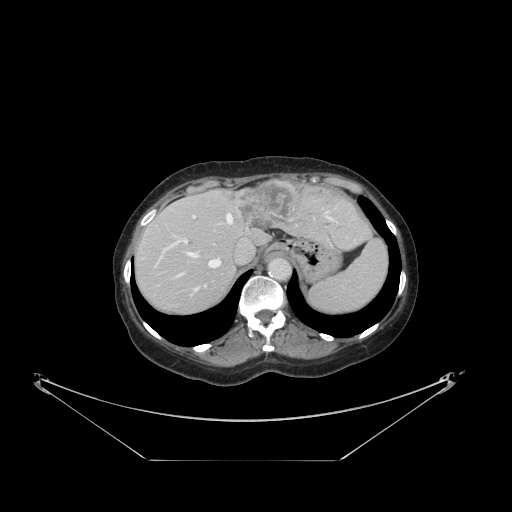
Liver; Computed tomography

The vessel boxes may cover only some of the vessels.
<segmentation>
  <hepatic_vessel>(x1=208, y1=258, x2=220, y2=267), (x1=174, y1=273, x2=183, y2=277), (x1=193, y1=215, x2=194, y2=217), (x1=329, y1=218, x2=332, y2=220), (x1=160, y1=256, x2=161, y2=258), (x1=163, y1=236, x2=186, y2=251), (x1=226, y1=212, x2=232, y2=224), (x1=236, y1=244, x2=253, y2=262), (x1=186, y1=252, x2=198, y2=257), (x1=194, y1=287, x2=198, y2=291)</hepatic_vessel>
  <liver_tumor>(x1=226, y1=180, x2=296, y2=229)</liver_tumor>
</segmentation>